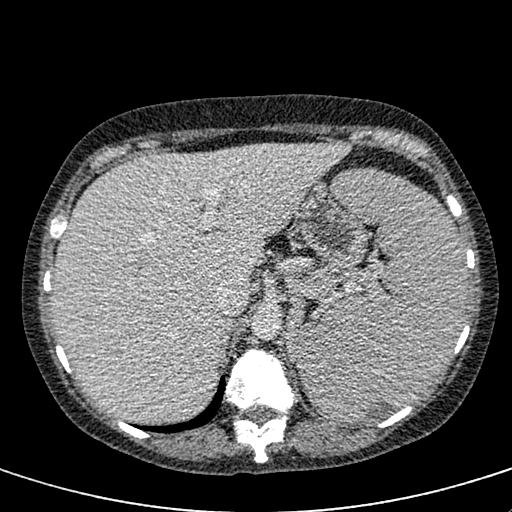

Computed tomography | Image size 512x512 | Abdomen

The liver is at (left=53, top=144, right=350, bottom=421).